FLAIR MR image.
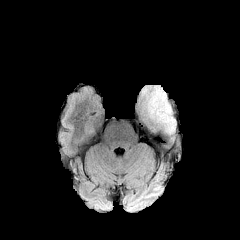
T1-weighted MR image.
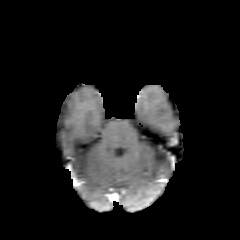
Post-contrast T1-weighted magnetic resonance.
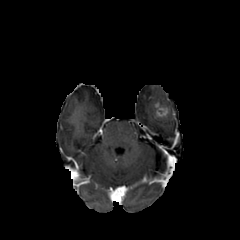
T2-weighted MRI.
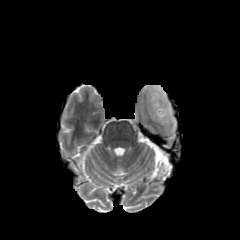
240x240 px. Brain.
The edema appears at x1=148 y1=88 x2=175 y2=134. The enhancing tumor is located at x1=156 y1=107 x2=168 y2=116.